FLAIR magnetic resonance.
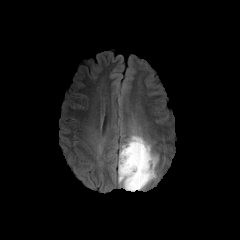
T1-weighted magnetic resonance.
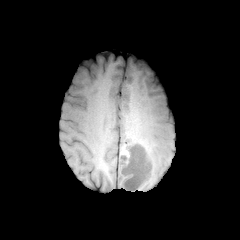
Post-contrast T1-weighted magnetic resonance.
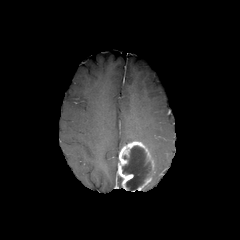
T2-weighted MR.
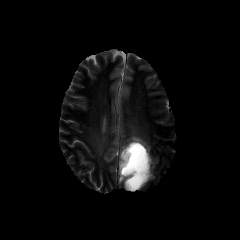
The enhancing tumor is bounded by [118,141,155,190]. The edema lies within [118,127,159,167]. The non-enhancing tumor core appears at [122,145,151,190].